Computed tomography; 512x512; Field of view 416 mm wide, 2.50 mm slice spacing; Slice 56 of 89

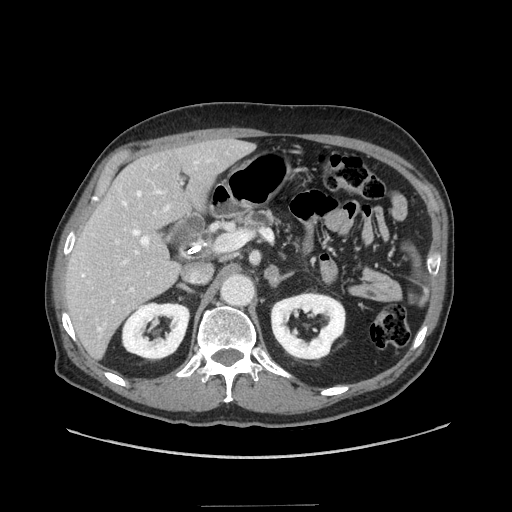 Pancreas: [246,211,275,225].